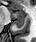

Magnetic resonance, Hippocampus

The anterior hippocampus is located at bbox(10, 11, 25, 20). The posterior hippocampus is bounded by bbox(13, 21, 23, 28).